Liver. 512x512. CT slice. Slice index 32.

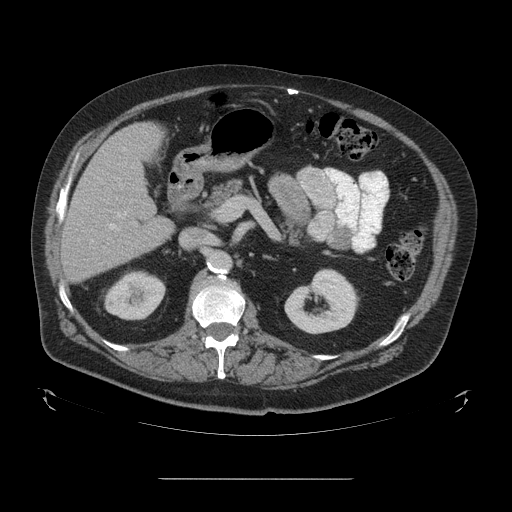

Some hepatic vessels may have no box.
{
  "hepatic_vessel": [
    "96, 177, 103, 183",
    "116, 207, 129, 218",
    "133, 222, 136, 225",
    "89, 239, 93, 247",
    "126, 242, 128, 243",
    "107, 223, 120, 230",
    "122, 147, 127, 151",
    "119, 183, 125, 188",
    "118, 163, 126, 165"
  ]
}